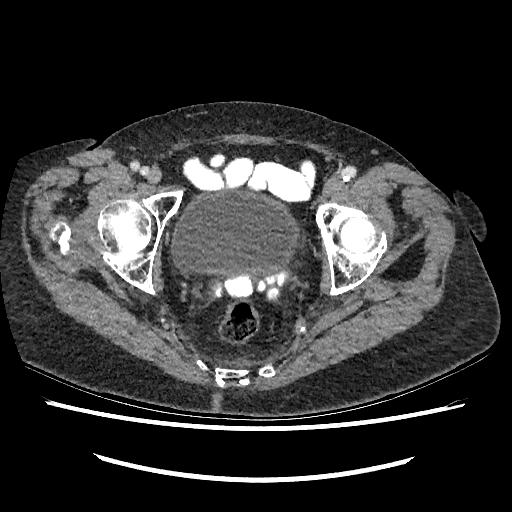
CT. Image size 512x512. Lower abdomen.

The urinary bladder appears at rect(172, 186, 301, 279).